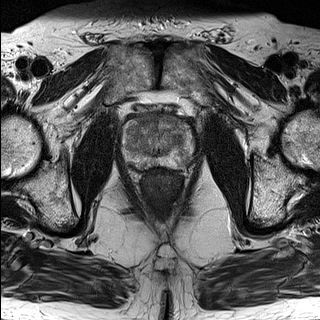
T2-weighted MRI.
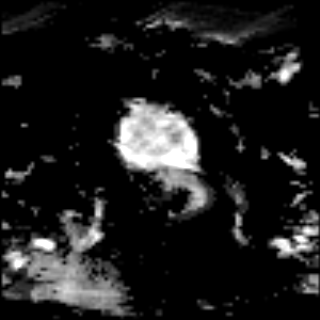
ADC MRI.
Pelvis.
Prostate transition zone at x1=127, y1=115, x2=185, y2=155.
Prostate peripheral zone at x1=120, y1=120, x2=194, y2=171.